Computed tomography, Image size 512x512

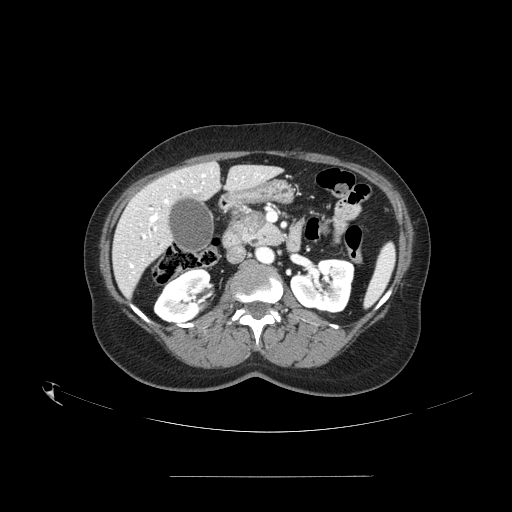
Findings:
- pancreatic tumor: 232:211:265:235
- pancreas: 235:219:281:245, 230:208:257:231